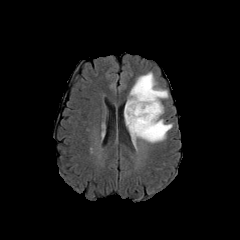
FLAIR MR image.
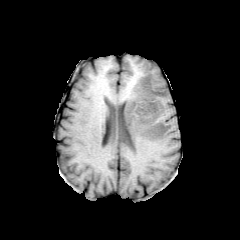
T1-weighted magnetic resonance.
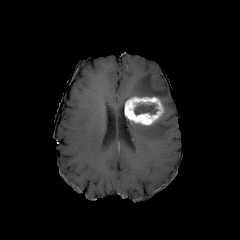
Post-contrast T1-weighted MR image.
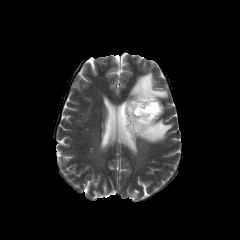
T2-weighted MR.
Head
• non-enhancing tumor core: x1=134, y1=104, x2=156, y2=114
• edema: x1=125, y1=119, x2=172, y2=148; x1=128, y1=72, x2=168, y2=99
• enhancing tumor: x1=124, y1=95, x2=164, y2=125